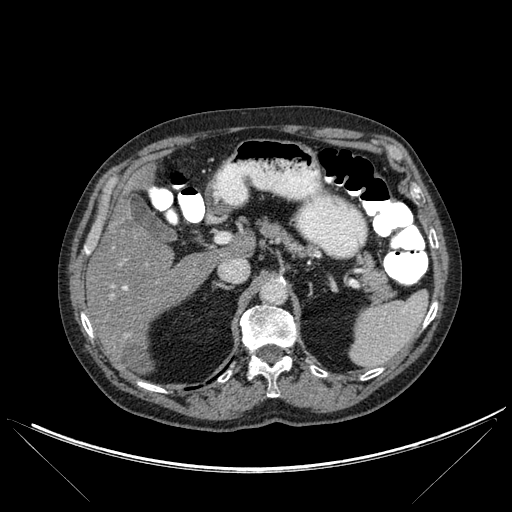 CT scan slice | Image size 512x512
Bone: (423,302,437,326), (361,368,382,380), (218,371,231,382), (310,365,327,376), (249,355,291,397), (240,305,296,352), (81,313,92,336), (429,229,438,247), (138,382,165,392).
Focal liver lesion: (120,218,133,228), (121,343,151,371).
Liver: (213,234,255,262), (128,165,154,190), (86,200,216,364), (123,366,147,372).